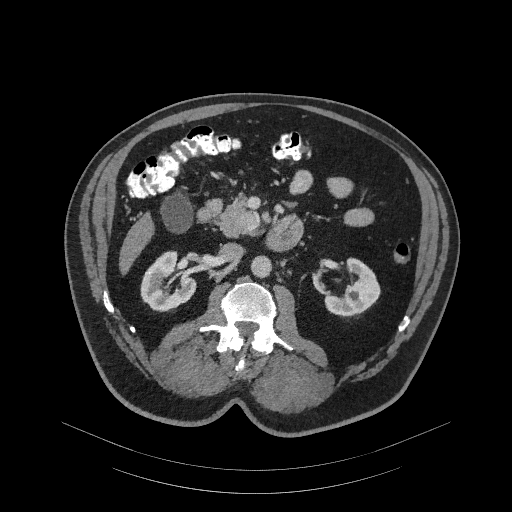 Computed tomography

The pancreatic tumor is at region(238, 211, 260, 230). The pancreas is bounded by region(207, 196, 255, 237).